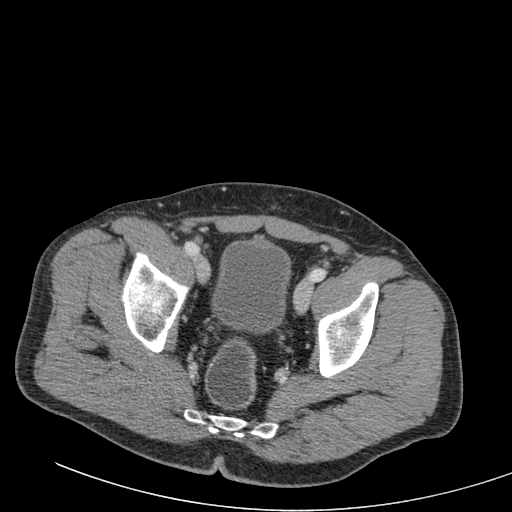
CT, Pelvis, 512x512 px
Urinary bladder at [211,240,290,333].